CT slice; Slice 151/243; Thorax; Field of view 420 mm wide, 1.24 mm slice spacing
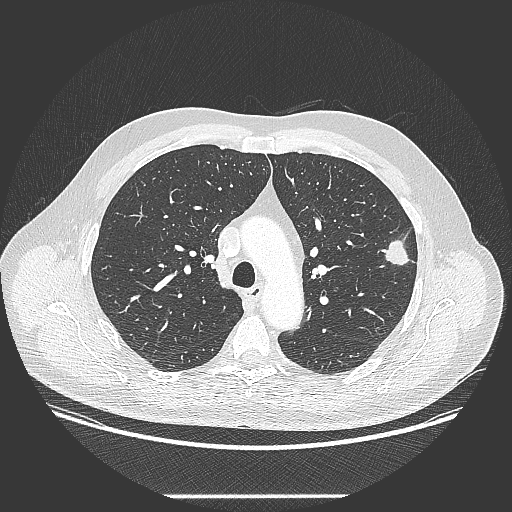 Annotated regions:
• lung tumor: (385,240,409,265)